Field of view 420x420 mm | Image size 512x512 | CT scan slice 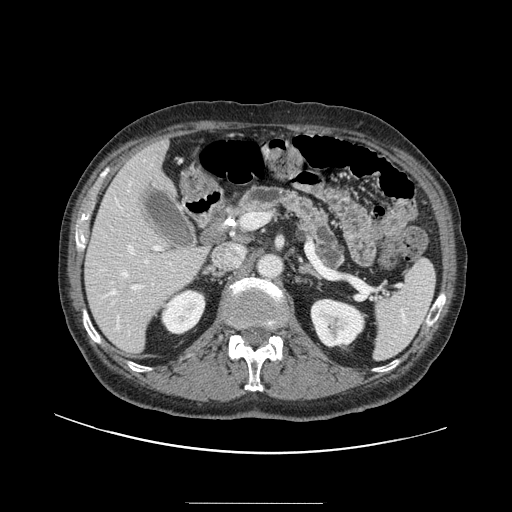 Pancreas: bounding box [237, 186, 345, 269].